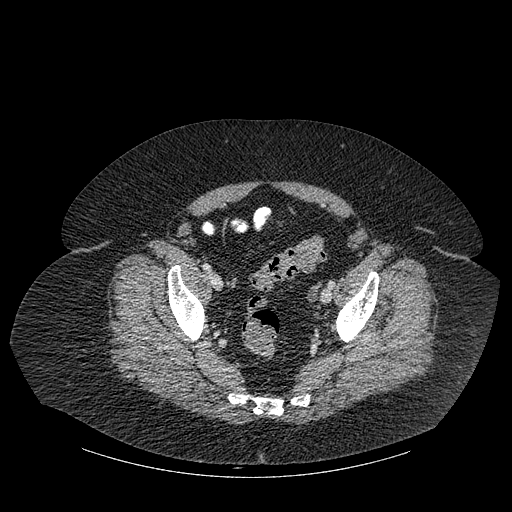 Computed tomography

Bone at x1=336, y1=271, x2=378, y2=341; x1=228, y1=394, x2=283, y2=415; x1=168, y1=265, x2=204, y2=340; x1=291, y1=394, x2=309, y2=406.